Slice index 44; Field of view 240 mm wide, 1.00 mm slice spacing
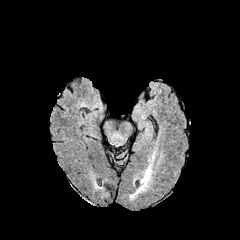
FLAIR MR image.
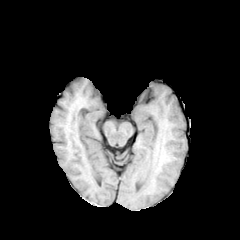
Same slice, T1-weighted MR image.
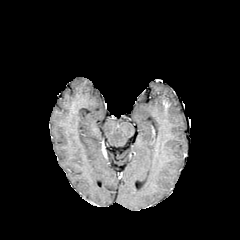
Post-contrast T1-weighted magnetic resonance.
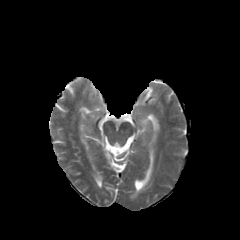
T2-weighted magnetic resonance.
Edema = (136, 164, 152, 192).